FLAIR MR.
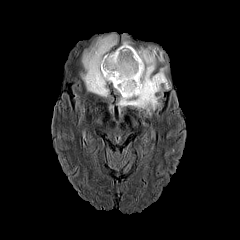
T1-weighted magnetic resonance.
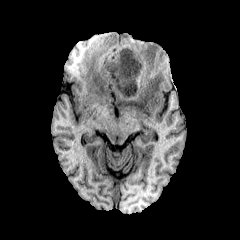
Post-contrast T1-weighted MR image.
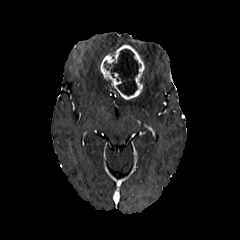
T2-weighted MR image.
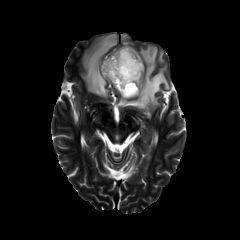
The non-enhancing tumor core lies within box=[104, 49, 140, 95]. The enhancing tumor is at box=[100, 43, 144, 100]. 3 edema regions are located at box=[114, 45, 171, 117]; box=[121, 34, 133, 45]; box=[80, 32, 117, 97].